CT slice 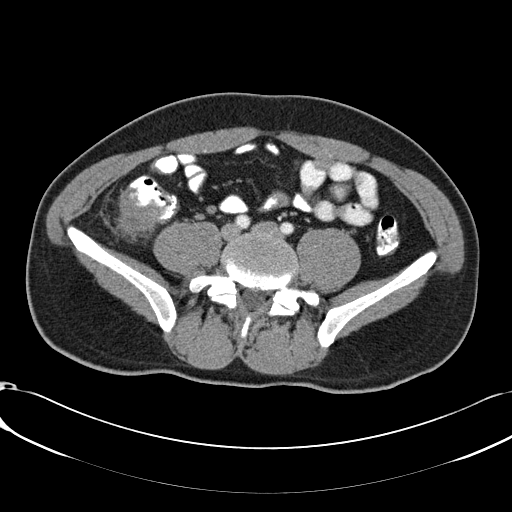

Annotated regions:
• colon tumor: x1=120, y1=192, x2=159, y2=233